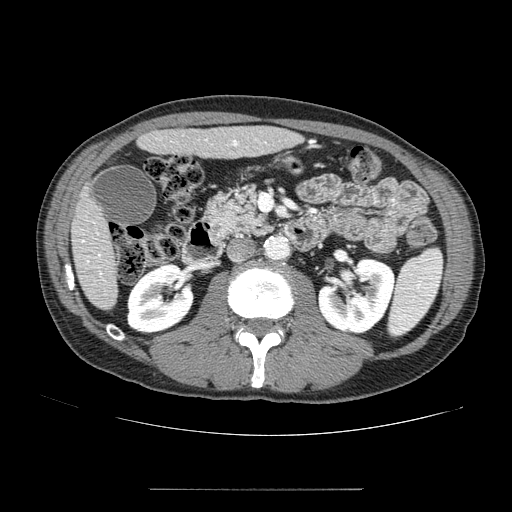
CT slice
The pancreas lies within 204 186 273 240.